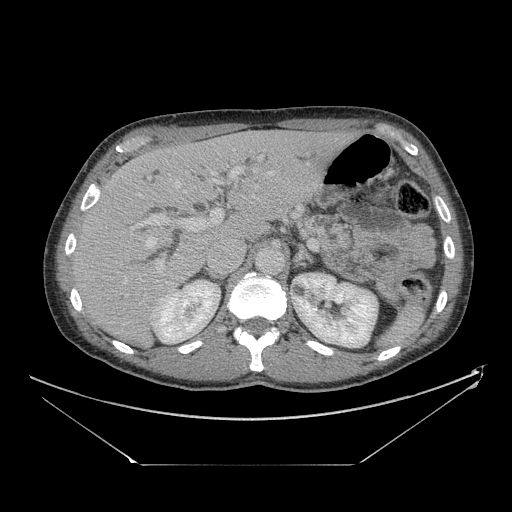
CT; Abdomen; 512x512 px
{
  "pancreas": [
    "301, 213, 352, 253"
  ]
}